Pelvis | CT slice | Image size 512x512 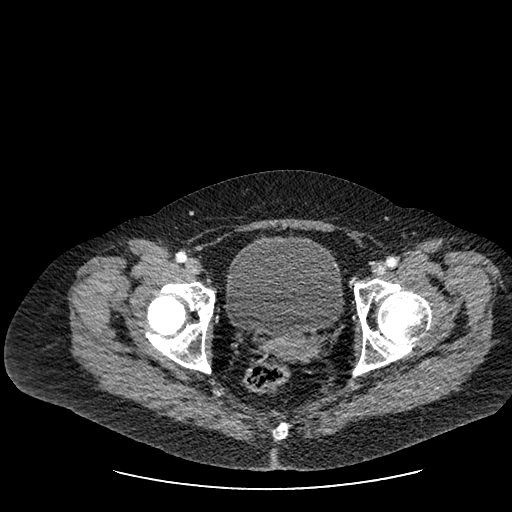

The urinary bladder is at left=225, top=235, right=342, bottom=337.